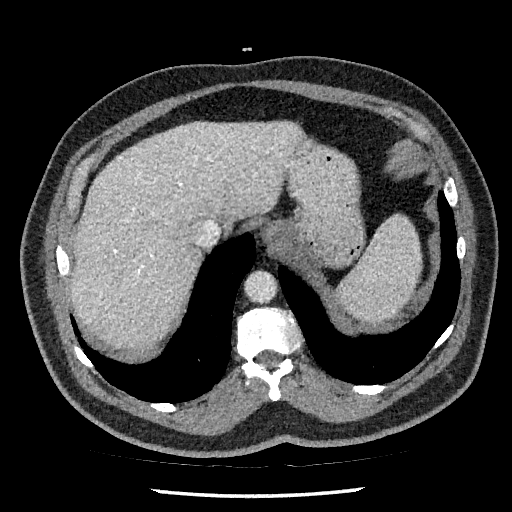

Abdomen | CT scan slice | Image size 512x512

Liver = box=[71, 122, 300, 350].